Magnetic resonance; Hippocampus; Slice index 12; 38x52 px 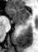

{"anterior_hippocampus": ["<bbox>7, 8, 30, 23</bbox>"], "posterior_hippocampus": ["<bbox>17, 24, 24, 25</bbox>"]}